FLAIR MR image.
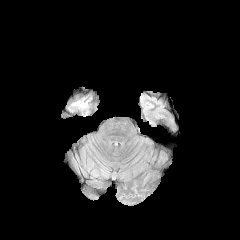
T1-weighted MR image.
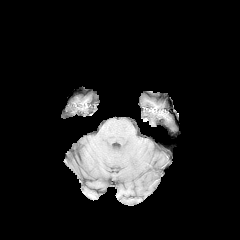
Post-contrast T1-weighted magnetic resonance.
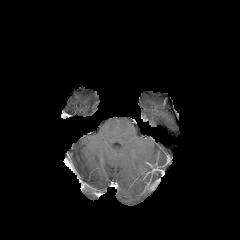
T2-weighted MR.
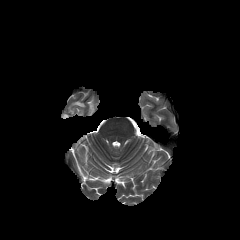
Head
The edema appears at bbox(73, 99, 87, 109).